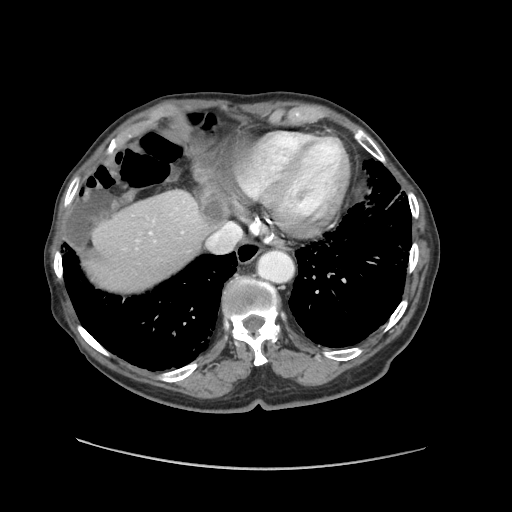 512x512, CT
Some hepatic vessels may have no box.
Findings:
• hepatic vessel: box=[207, 222, 241, 252]
• liver tumor: box=[202, 194, 224, 223]